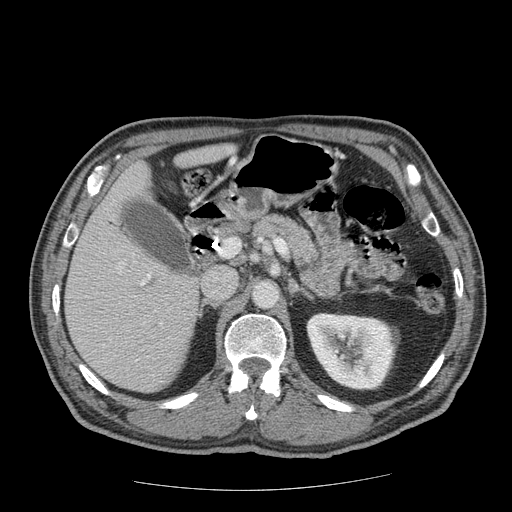 Abdomen | Computed tomography

pancreas: [x1=248, y1=211, x2=321, y2=267]